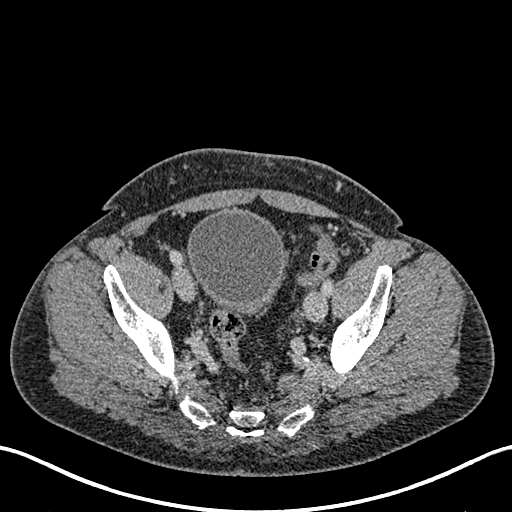
CT slice

Urinary bladder: x1=188, y1=212, x2=288, y2=316.